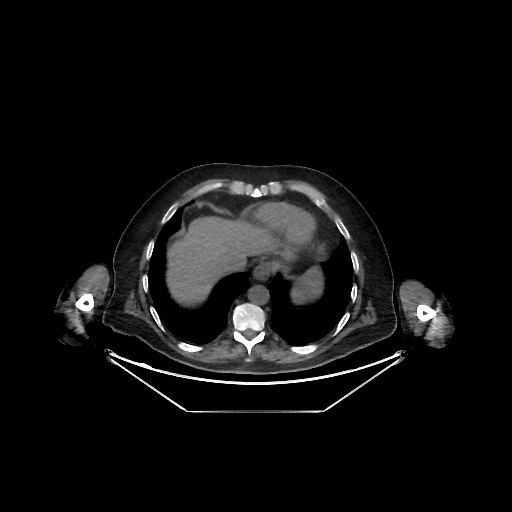 CT slice, Image size 512x512

liver: [x1=167, y1=217, x2=274, y2=301]